Head. Slice 64 of 155.
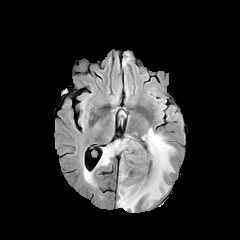
FLAIR MRI.
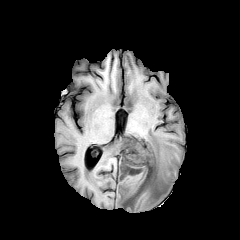
T1-weighted magnetic resonance of the same slice.
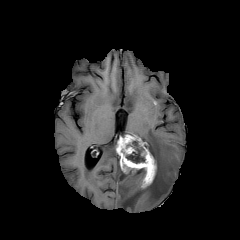
Post-contrast T1-weighted magnetic resonance.
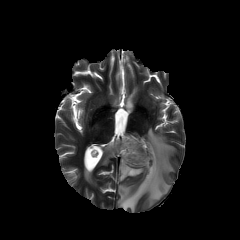
T2-weighted MR image of the same slice.
<segmentation>
  <enhancing_tumor>{"x1": 116, "y1": 135, "x2": 155, "y2": 187}</enhancing_tumor>
  <edema>{"x1": 134, "y1": 140, "x2": 143, "y2": 159}, {"x1": 98, "y1": 140, "x2": 117, "y2": 165}, {"x1": 117, "y1": 128, "x2": 175, "y2": 211}, {"x1": 84, "y1": 171, "x2": 92, "y2": 182}</edema>
  <non-enhancing_tumor_core>{"x1": 138, "y1": 140, "x2": 148, "y2": 149}, {"x1": 139, "y1": 152, "x2": 157, "y2": 191}, {"x1": 126, "y1": 148, "x2": 145, "y2": 163}, {"x1": 138, "y1": 168, "x2": 147, "y2": 179}</non-enhancing_tumor_core>
</segmentation>